Head.
FLAIR MR image.
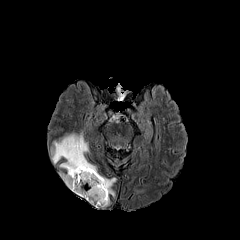
T1-weighted magnetic resonance.
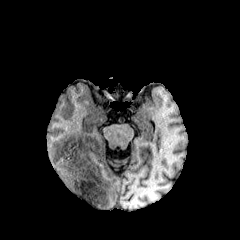
Post-contrast T1-weighted MR.
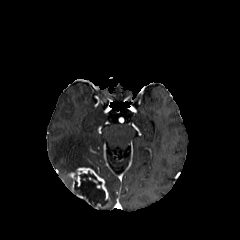
T2-weighted MR image.
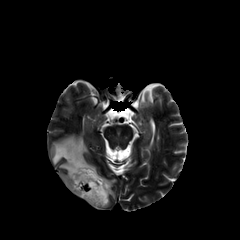
Non-enhancing tumor core: bounding box <bbox>72, 170, 109, 209</bbox>.
Edema: bounding box <bbox>59, 172, 72, 188</bbox>, <bbox>50, 132, 100, 176</bbox>, <bbox>101, 177, 116, 197</bbox>.
Enhancing tumor: bounding box <bbox>63, 167, 109, 200</bbox>.